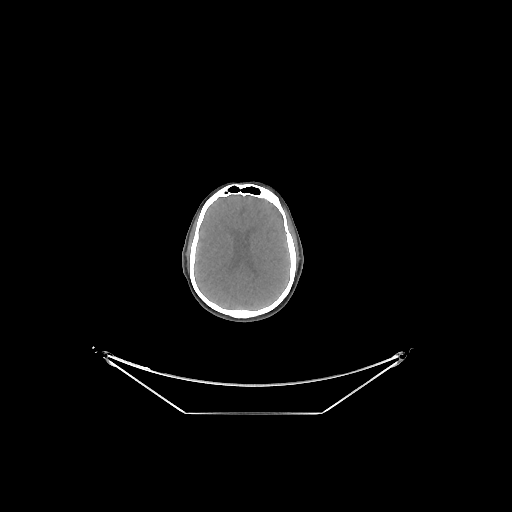

CT scan slice | Head
brain:
  - 194 194 290 310